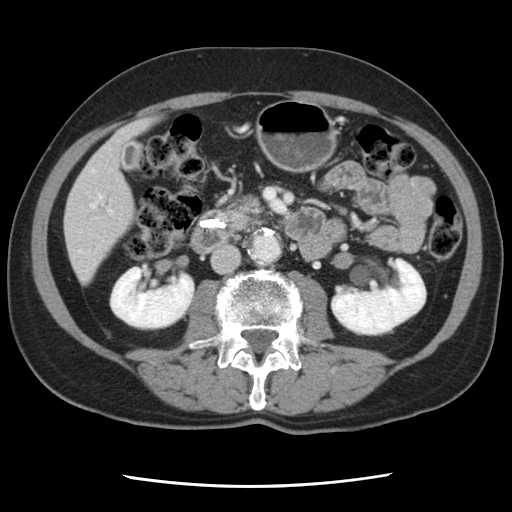 CT image, Abdomen
Segmented structures:
* pancreatic tumor: (left=225, top=195, right=260, bottom=231)
* pancreas: (left=249, top=204, right=263, bottom=227)